Abdomen. CT image. Field of view 472 mm wide, 4.00 mm slice spacing. 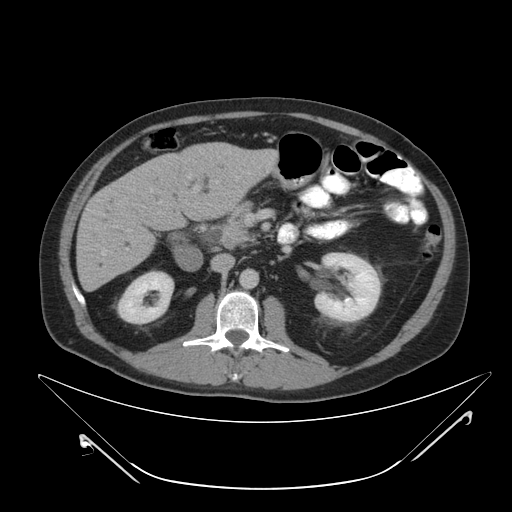
pancreatic tumor: [222,227,249,247] | pancreas: [221,203,250,242]